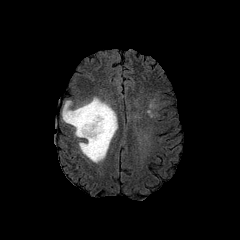
FLAIR magnetic resonance.
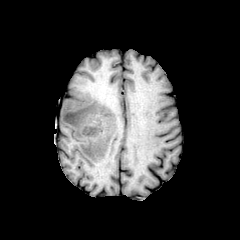
Same slice, T1-weighted MRI.
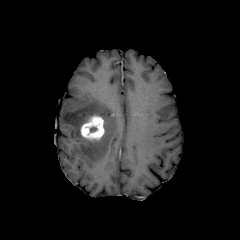
Same slice, post-contrast T1-weighted MRI.
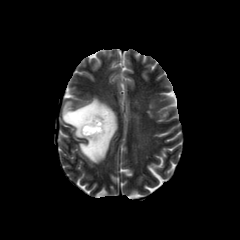
T2-weighted MRI.
240x240
{"enhancing_tumor": ["rect(80, 114, 105, 141)"], "edema": ["rect(62, 96, 117, 163)"]}